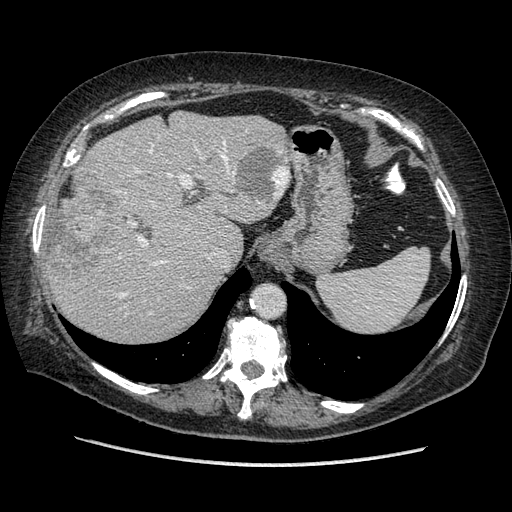
CT image. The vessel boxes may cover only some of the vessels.
<segmentation>
  <hepatic_vessel>(222,153,226,162), (130,221,135,225), (180,175,190,188), (137,170,139,171), (119,293,125,295), (139,236,146,244), (168,174,173,175), (230,172,233,174)</hepatic_vessel>
  <liver_tumor>(53,183,114,271)</liver_tumor>
</segmentation>